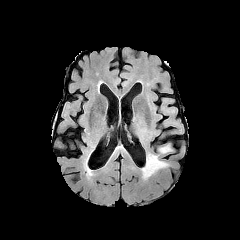
FLAIR magnetic resonance.
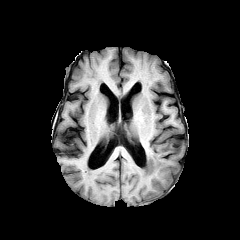
T1-weighted MR image.
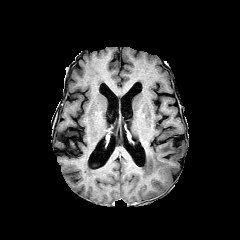
Post-contrast T1-weighted MR image.
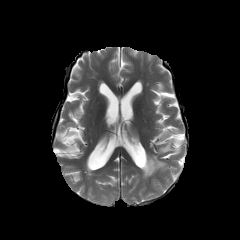
Same slice, T2-weighted magnetic resonance.
edema:
  - (x1=159, y1=143, x2=173, y2=153)
  - (x1=141, y1=152, x2=168, y2=179)